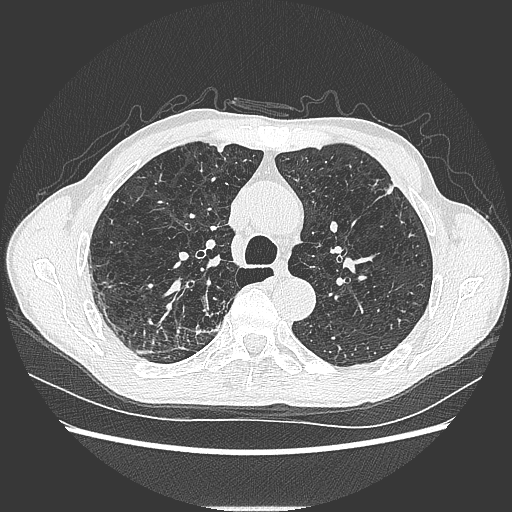 CT image | Thorax
Lung tumor at 189:320:222:335, 199:290:227:317.